FLAIR MR image.
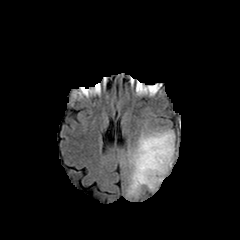
T1-weighted MR.
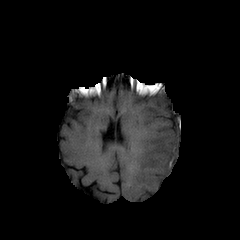
Post-contrast T1-weighted magnetic resonance.
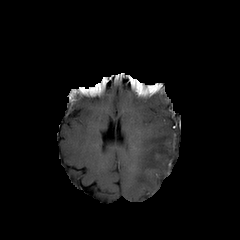
T2-weighted MR image.
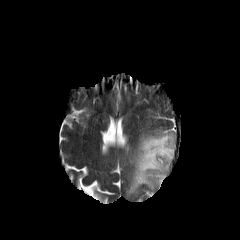
Head
Edema — x1=126, y1=128, x2=175, y2=195.